FLAIR MRI.
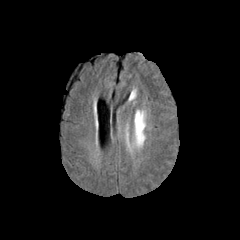
T1-weighted MRI.
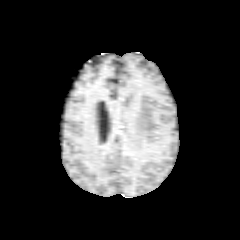
Post-contrast T1-weighted magnetic resonance.
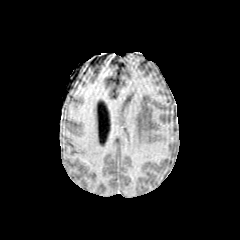
T2-weighted magnetic resonance.
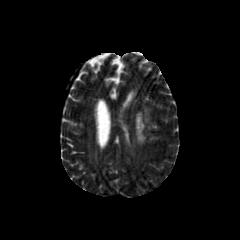
240x240 px. Brain.
Findings:
- edema: bbox=[135, 110, 145, 145]